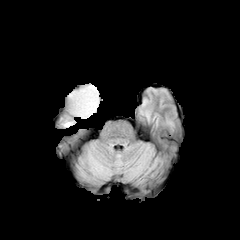
FLAIR MR image.
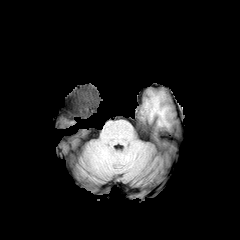
T1-weighted MRI.
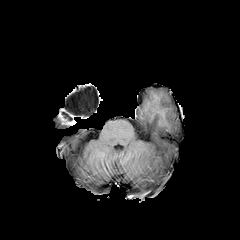
Same slice, post-contrast T1-weighted MR.
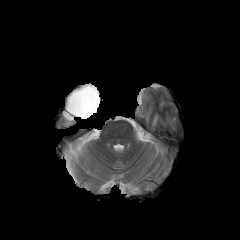
Same slice, T2-weighted MRI.
Head.
non-enhancing tumor core: box=[63, 84, 99, 120]